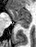 Medial temporal lobe, MR

The anterior hippocampus appears at [x1=8, y1=8, x2=31, y2=21]. The posterior hippocampus appears at [x1=18, y1=22, x2=30, y2=28].